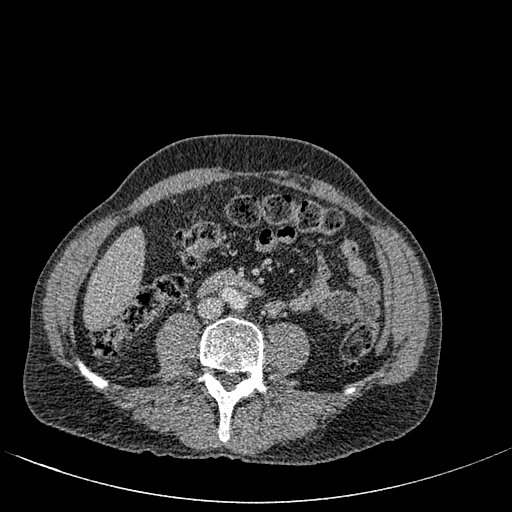

Computed tomography. Abdomen.
The liver appears at [85,230,142,325].